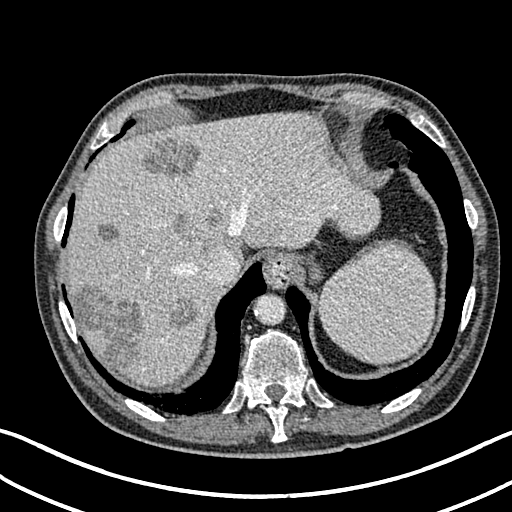

Liver. CT.
Liver — (81, 329, 104, 357), (66, 113, 380, 385).
Liver lesion — (145, 137, 199, 176), (166, 298, 197, 329), (206, 209, 222, 228), (99, 224, 118, 241), (73, 284, 143, 367), (171, 214, 188, 233).